CT image; Slice 53/105 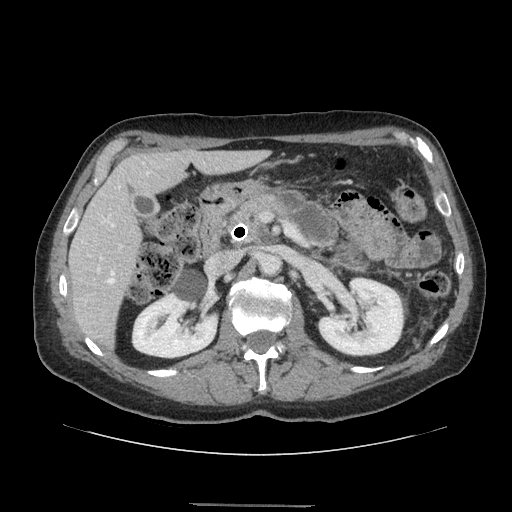

The pancreas is at 230,195,285,240.